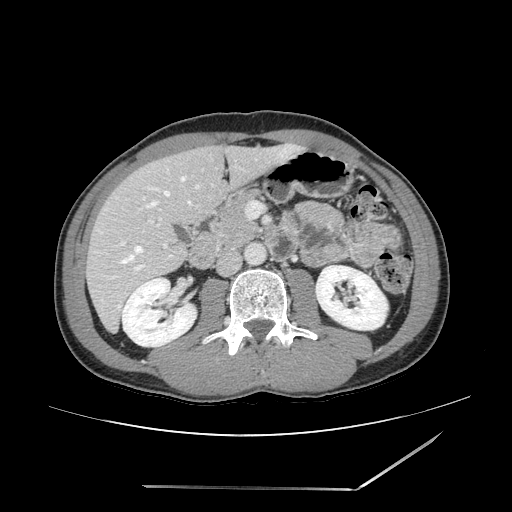 CT scan slice

<segmentation>
  <pancreas>bbox(208, 189, 259, 253)</pancreas>
</segmentation>